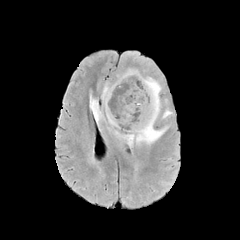
FLAIR MR image.
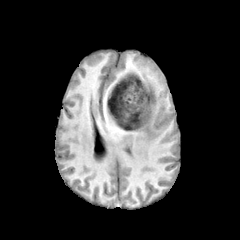
T1-weighted MR.
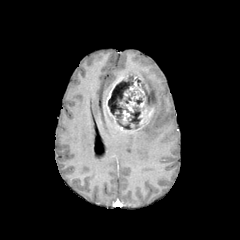
Same slice, post-contrast T1-weighted MR image.
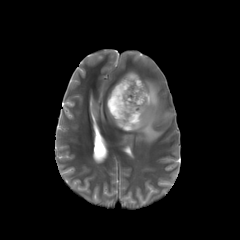
Same slice, T2-weighted MRI.
edema: left=106, top=108, right=118, bottom=126; left=115, top=77, right=167, bottom=147; left=102, top=84, right=109, bottom=103; left=124, top=70, right=140, bottom=77; left=161, top=109, right=172, bottom=118; left=90, top=95, right=102, bottom=126 | enhancing tumor: left=126, top=101, right=135, bottom=111; left=105, top=76, right=124, bottom=121; left=139, top=109, right=151, bottom=124 | non-enhancing tumor core: left=107, top=75, right=151, bottom=129